240x240; Brain
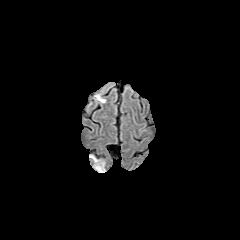
FLAIR magnetic resonance.
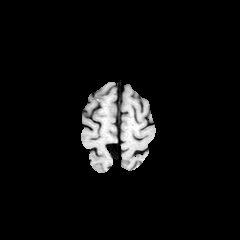
T1-weighted MR image of the same slice.
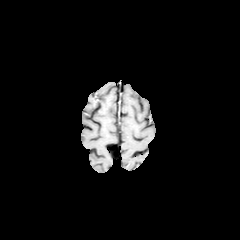
Post-contrast T1-weighted MR image.
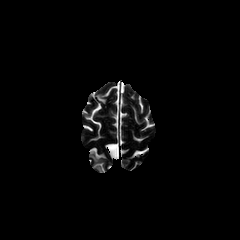
T2-weighted magnetic resonance.
Edema — (93,157,105,171).